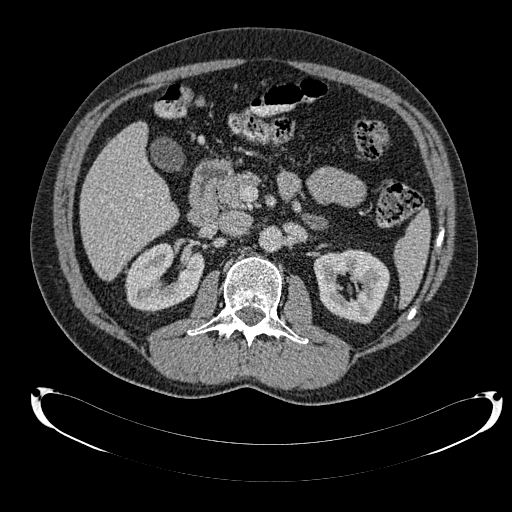 CT slice | 512x512 px | Liver

Kidney: bbox=[126, 244, 203, 310]; bbox=[314, 250, 389, 323].
Liver: bbox=[80, 122, 178, 279].